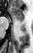

MRI. Hippocampus. anterior_hippocampus:
  - [10, 7, 24, 20]